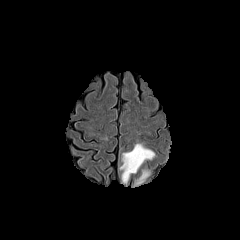
FLAIR MR image.
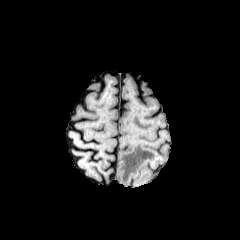
Same slice, T1-weighted MRI.
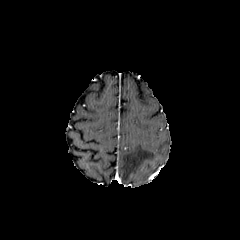
Same slice, post-contrast T1-weighted magnetic resonance.
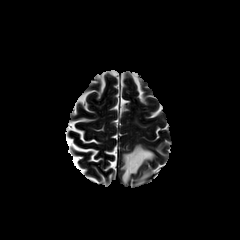
T2-weighted MRI.
2 edema regions are bounded by <bbox>135, 170, 151, 186</bbox>, <bbox>119, 144, 154, 183</bbox>.